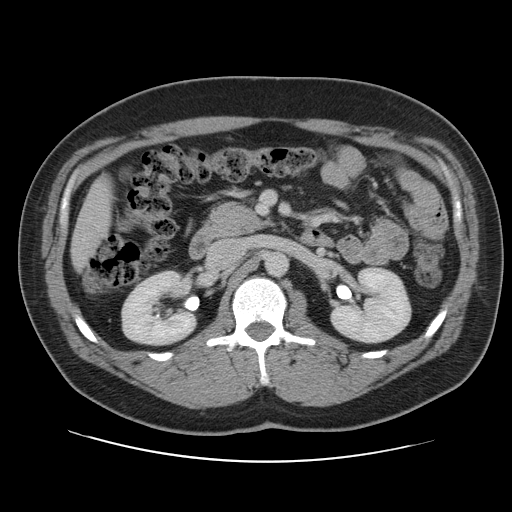 CT image | 512x512
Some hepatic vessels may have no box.
{"hepatic_vessel": ["81, 213, 82, 215", "73, 256, 84, 268", "90, 182, 107, 195", "103, 214, 106, 216", "85, 203, 89, 205"]}